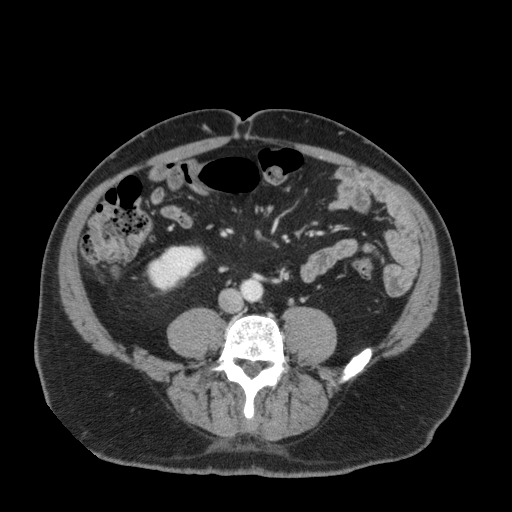
CT. 512x512. Abdomen.
<segmentation>
  <kidney>box(150, 247, 202, 288)</kidney>
</segmentation>